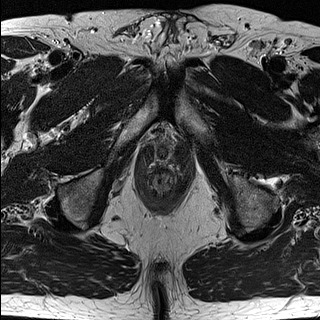
T2-weighted MRI.
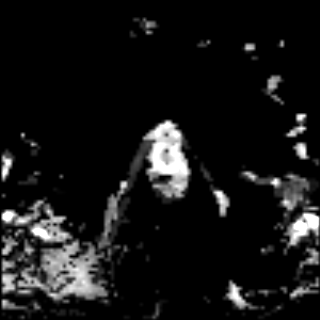
Same slice, ADC MRI.
Pelvis; 320x320
<segmentation>
  <prostate_transition_zone>(left=157, top=144, right=172, bottom=162)</prostate_transition_zone>
</segmentation>